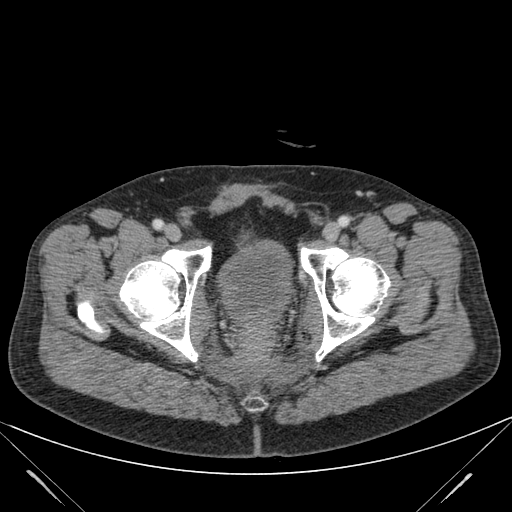
CT scan slice. 512x512 px.

<segmentation>
  <urinary_bladder>217:239:294:327</urinary_bladder>
</segmentation>